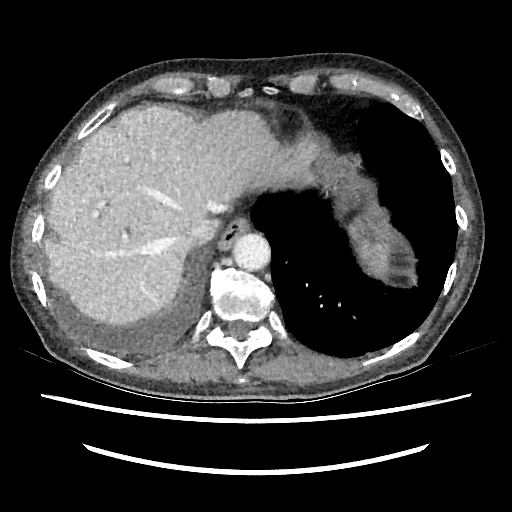 CT slice.
The liver appears at [x1=45, y1=106, x2=301, y2=322].